Head
FLAIR MR image.
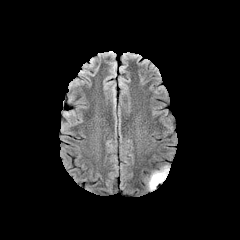
T1-weighted MR image.
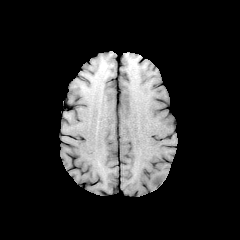
Post-contrast T1-weighted MR.
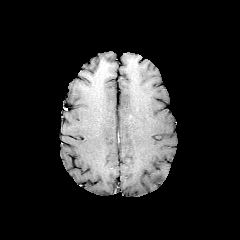
T2-weighted MR image.
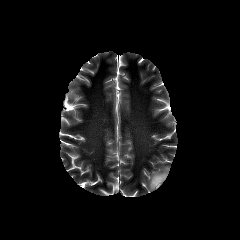
<segmentation>
  <edema>[147, 164, 170, 189]</edema>
</segmentation>